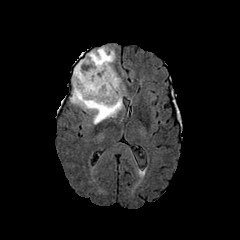
FLAIR MR.
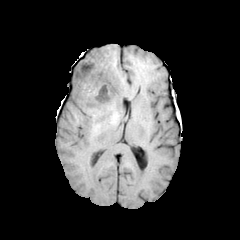
T1-weighted MR.
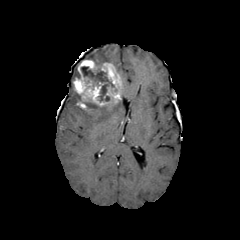
Post-contrast T1-weighted MRI of the same slice.
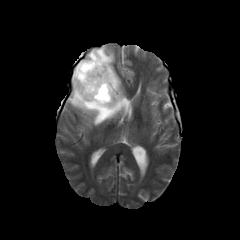
T2-weighted magnetic resonance.
240x240 px; Head
Enhancing tumor — x1=72 y1=58 x2=121 y2=109.
Edema — x1=84 y1=100 x2=123 y2=125, x1=85 y1=46 x2=115 y2=65, x1=69 y1=91 x2=83 y2=109.
Non-enhancing tumor core — x1=81 y1=66 x2=108 y2=81, x1=99 y1=85 x2=109 y2=101.